CT image. Image width 404 mm. 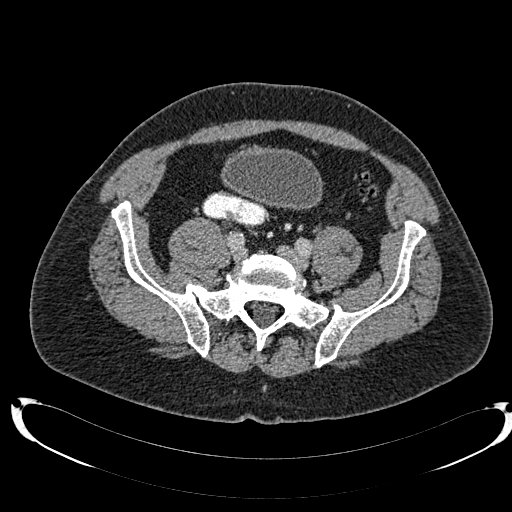 Urinary bladder = 228 150 321 206.